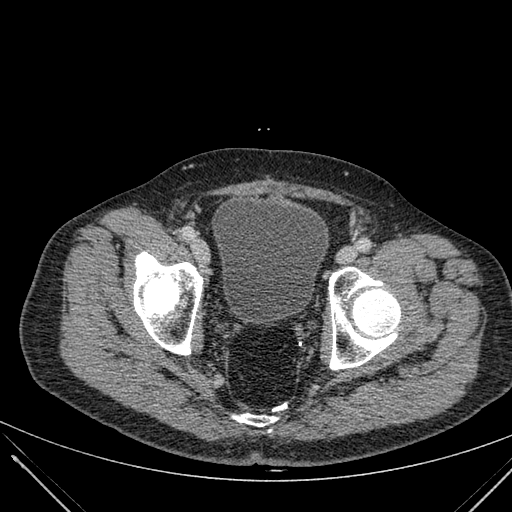

512x512 px | CT
The urinary bladder is at <box>211,200,329,320</box>.